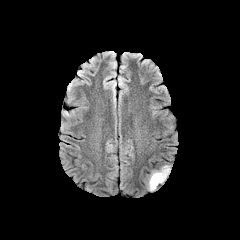
FLAIR MR image.
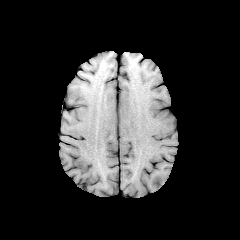
T1-weighted MRI.
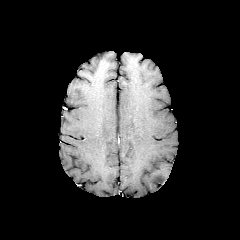
Post-contrast T1-weighted MRI.
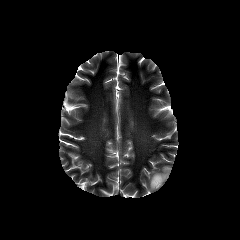
T2-weighted MR image.
Edema = 147,165,171,190.